Slice 24/82, Computed tomography, 512x512 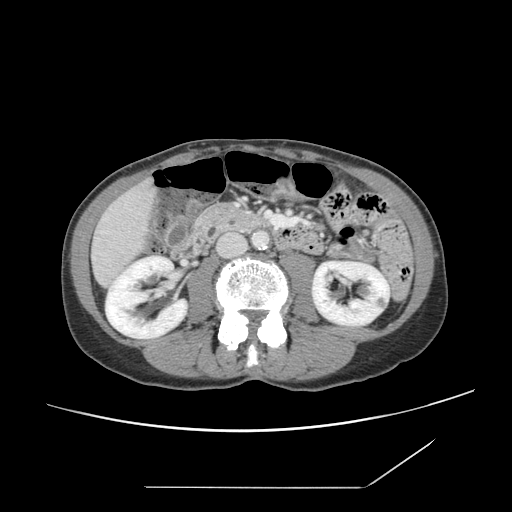

Segmented structures:
- pancreas: (x1=195, y1=203, x2=265, y2=242)